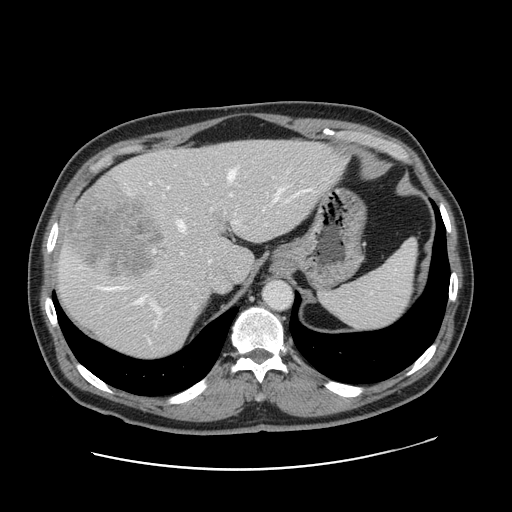
512x512 | CT
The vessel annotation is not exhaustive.
liver_tumor:
  - 64 196 162 277
hepatic_vessel:
  - 289 196 294 198
  - 210 207 212 210
  - 228 166 238 180
  - 263 207 265 209
  - 274 185 287 200
  - 154 320 157 326
  - 234 211 236 214
  - 145 334 149 341
  - 325 177 327 179
  - 232 218 240 229
  - 167 186 169 188
  - 150 301 164 316
  - 175 219 185 230
  - 298 188 312 193
  - 149 181 151 184